CT. 512x512 px. Image width 424 mm. Abdomen. 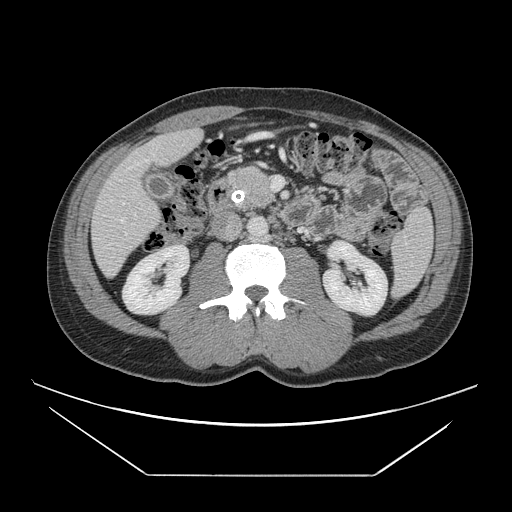

pancreas:
  - 230 168 272 208